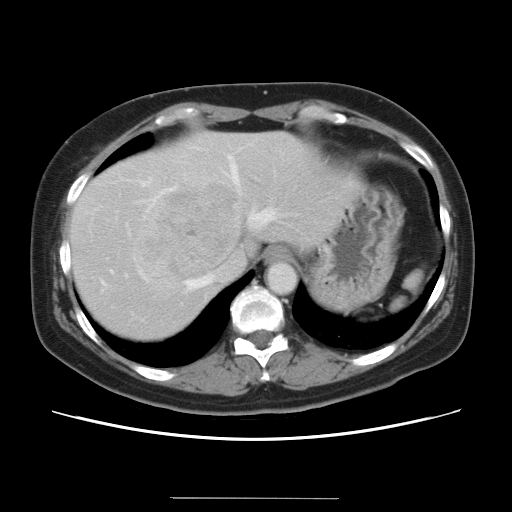 CT image; 512x512
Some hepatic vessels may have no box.
liver tumor: x1=137 y1=183 x2=243 y2=276 | hepatic vessel: x1=126 y1=223 x2=127 y2=226, x1=110 y1=270 x2=112 y2=272, x1=139 y1=179 x2=150 y2=186, x1=128 y1=231 x2=129 y2=234, x1=167 y1=188 x2=175 y2=190, x1=152 y1=200 x2=154 y2=202, x1=189 y1=147 x2=198 y2=149, x1=224 y1=155 x2=236 y2=181, x1=185 y1=275 x2=213 y2=289, x1=138 y1=271 x2=147 y2=281, x1=248 y1=209 x2=277 y2=225, x1=101 y1=281 x2=104 y2=291, x1=146 y1=206 x2=151 y2=212